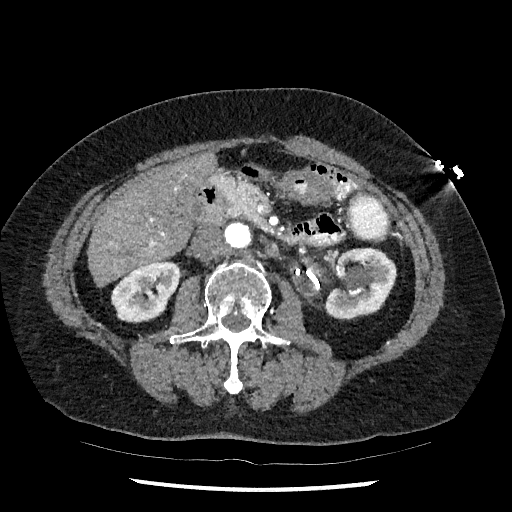
512x512 px. CT image.
kidney: 112,262,179,321; 326,248,395,318 | liver: 88,153,216,286